Brain. Slice 100/155.
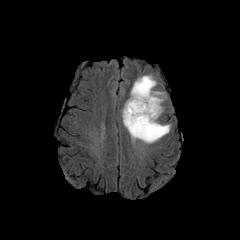
FLAIR MRI.
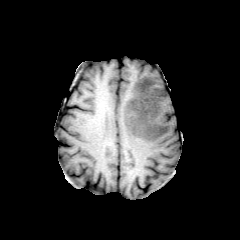
T1-weighted MR of the same slice.
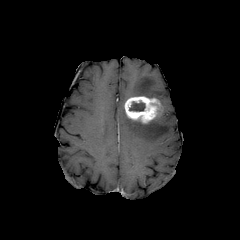
Same slice, post-contrast T1-weighted magnetic resonance.
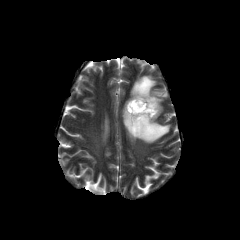
T2-weighted MR.
edema:
  - (130, 74, 165, 102)
  - (122, 108, 171, 143)
non-enhancing_tumor_core:
  - (129, 102, 144, 111)
enhancing_tumor:
  - (124, 96, 162, 123)